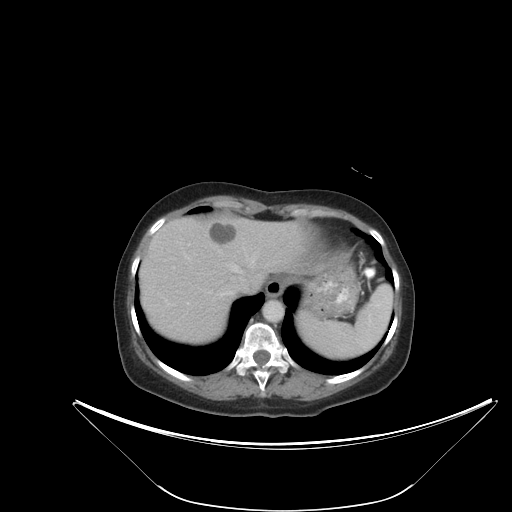 512x512 px | Computed tomography | Liver

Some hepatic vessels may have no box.
Findings:
- hepatic vessel: l=245, t=253, r=255, b=265; l=224, t=277, r=246, b=291; l=227, t=263, r=241, b=272; l=219, t=288, r=222, b=290